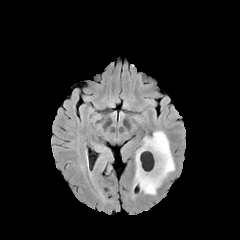
FLAIR MRI.
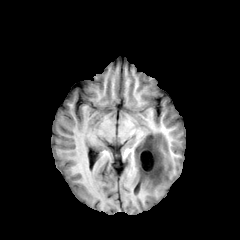
T1-weighted MRI.
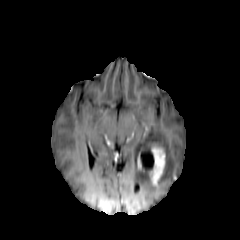
Post-contrast T1-weighted magnetic resonance.
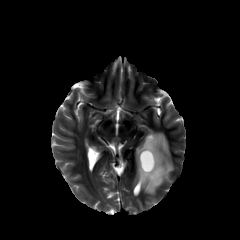
Same slice, T2-weighted magnetic resonance.
The edema is at x1=133 y1=131 x2=174 y2=194. The enhancing tumor is bounded by x1=150 y1=147 x2=165 y2=186.